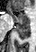
MRI slice. 36x52. posterior_hippocampus:
  - (16, 23, 29, 39)
anterior_hippocampus:
  - (7, 7, 29, 22)